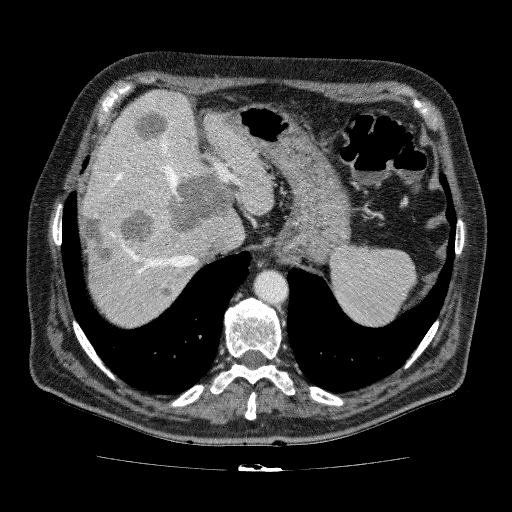
CT slice

Liver — l=211, t=170, r=226, b=183; l=203, t=108, r=274, b=215; l=83, t=89, r=245, b=326.
Liver lesion — l=165, t=165, r=235, b=235; l=82, t=211, r=115, b=266; l=147, t=279, r=174, b=299; l=132, t=109, r=170, b=143; l=117, t=208, r=157, b=246; l=88, t=271, r=99, b=286; l=133, t=149, r=144, b=163; l=130, t=260, r=144, b=268.